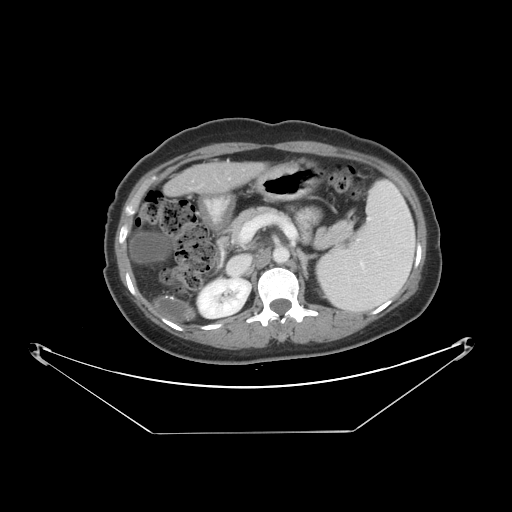 512x512, Computed tomography, Abdomen
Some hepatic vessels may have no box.
Liver tumor at {"x1": 160, "y1": 296, "x2": 184, "y2": 318}.